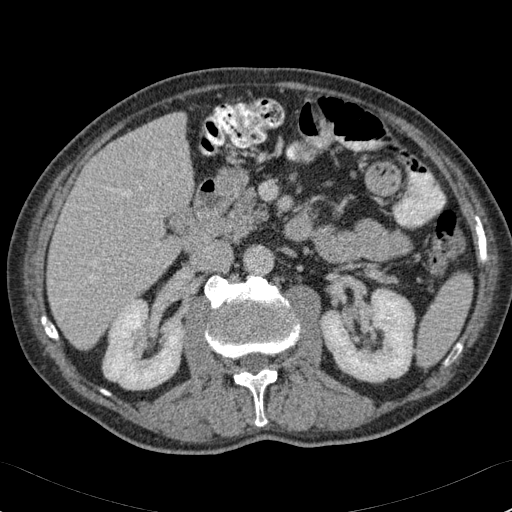
Liver; CT

<segmentation>
  <kidney>(321,289,414,381), (103,300,183,389)</kidney>
  <liver>(47,113,192,348)</liver>
</segmentation>